Head; Slice 71 of 155
FLAIR magnetic resonance.
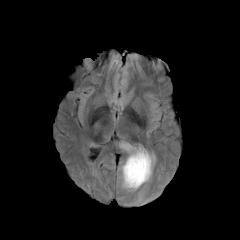
T1-weighted MR image.
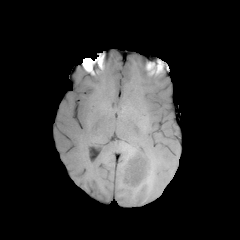
Post-contrast T1-weighted MR image.
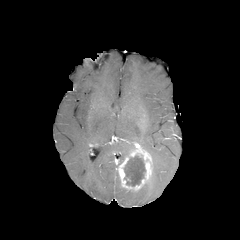
T2-weighted MR.
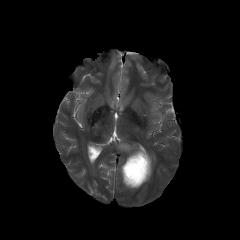
Non-enhancing tumor core = l=124, t=154, r=145, b=185.
Edema = l=125, t=145, r=135, b=154.
Enhancing tumor = l=119, t=148, r=151, b=189.